Slice 59/155
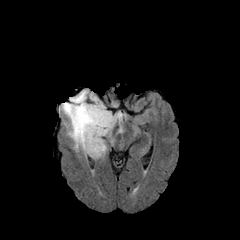
FLAIR MRI.
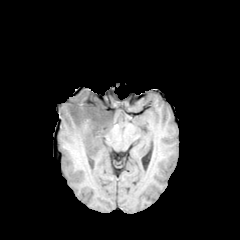
T1-weighted MR image.
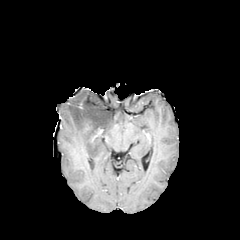
Post-contrast T1-weighted MR image.
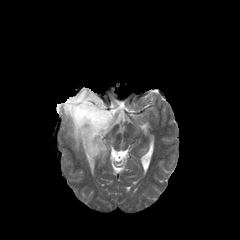
T2-weighted MR image.
{
  "non-enhancing_tumor_core": [
    "box(66, 96, 113, 145)"
  ],
  "edema": [
    "box(59, 98, 125, 158)",
    "box(73, 89, 109, 111)"
  ]
}